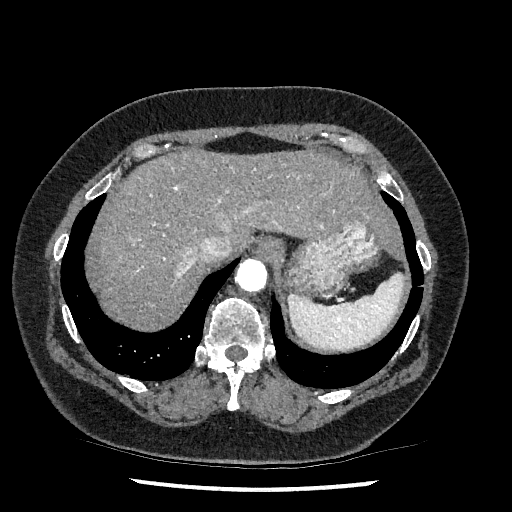

CT image. Abdomen. <segmentation>
  <liver>[92,152,404,328]</liver>
</segmentation>